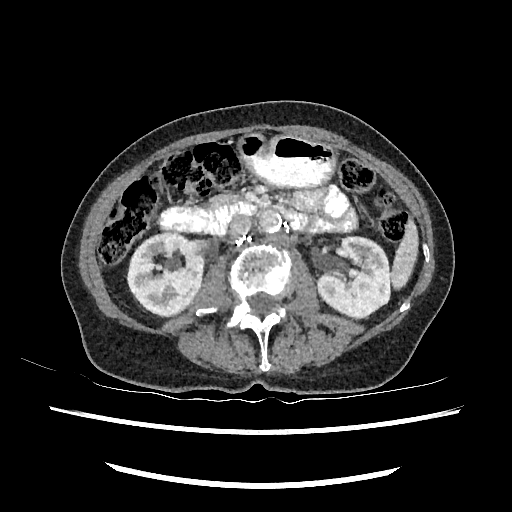
CT image
2 kidney regions are bounded by <box>318,237,389,316</box>, <box>128,234,202,315</box>.